Slice 110 of 856. Computed tomography. Lower abdomen.
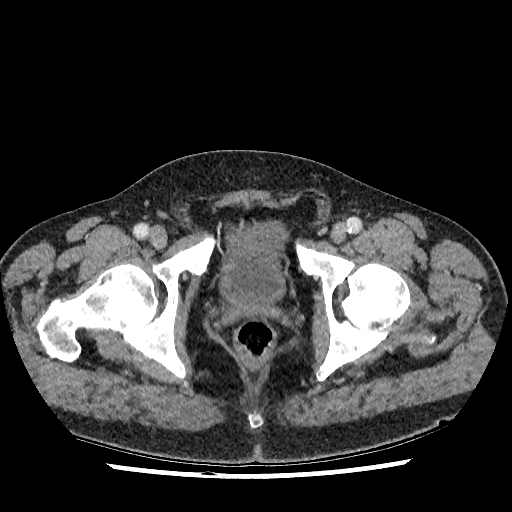

urinary_bladder:
  - rect(218, 220, 288, 309)